FLAIR magnetic resonance.
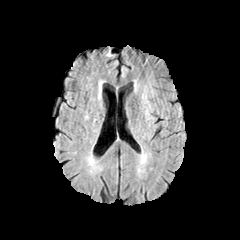
T1-weighted MRI.
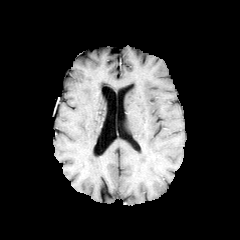
Post-contrast T1-weighted MR image.
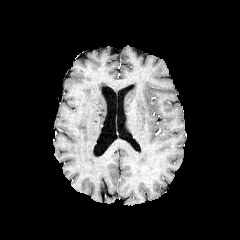
T2-weighted MR image.
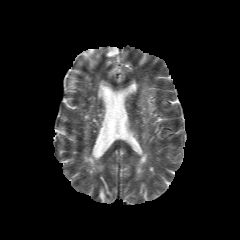
Brain
{"edema": ["<bbox>142, 86, 153, 119</bbox>"]}